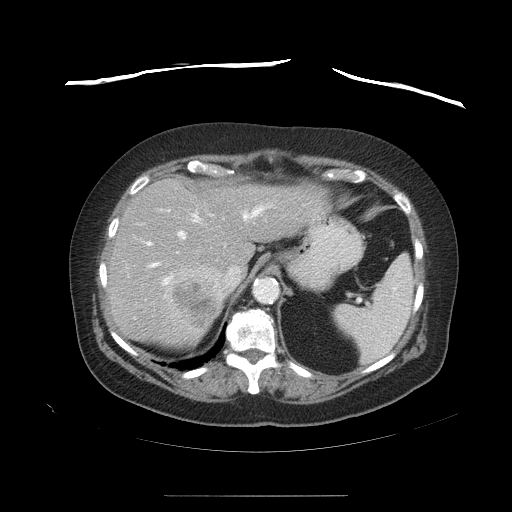 CT image; Liver
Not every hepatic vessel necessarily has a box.
10 hepatic vessel regions appear at x1=219 y1=291 x2=221 y2=299, x1=177 y1=231 x2=185 y2=239, x1=159 y1=209 x2=169 y2=211, x1=225 y1=266 x2=240 y2=284, x1=242 y1=205 x2=270 y2=220, x1=140 y1=241 x2=150 y2=245, x1=161 y1=275 x2=172 y2=284, x1=209 y1=214 x2=212 y2=215, x1=148 y1=262 x2=159 y2=267, x1=191 y1=211 x2=199 y2=222. The liver tumor is at x1=169 y1=271 x2=218 y2=332.